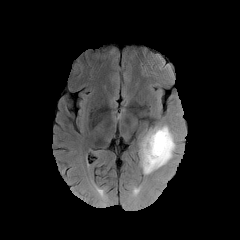
FLAIR MR image.
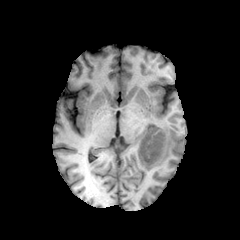
T1-weighted MR image.
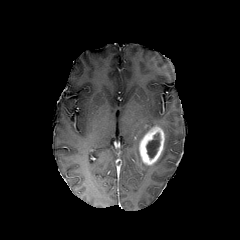
Post-contrast T1-weighted MRI of the same slice.
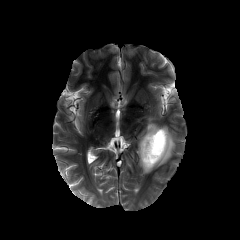
Same slice, T2-weighted MR.
Image size 240x240. Head.
Edema — 138:124:176:174.
Non-enhancing tumor core — 146:132:160:158.
Enhancing tumor — 139:126:164:165.